Computed tomography, Field of view 330 mm wide, 0.70 mm slice spacing

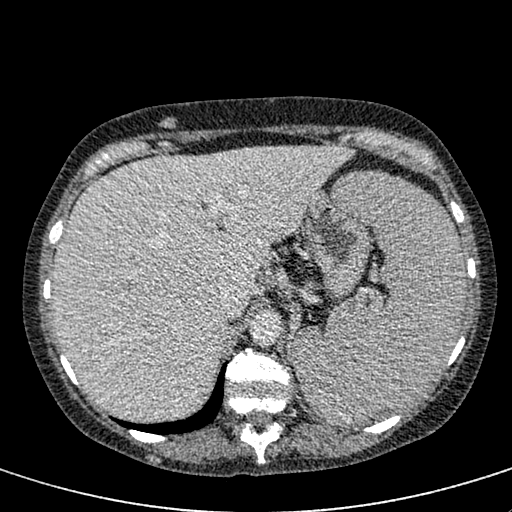 The liver is at 53 147 354 419.